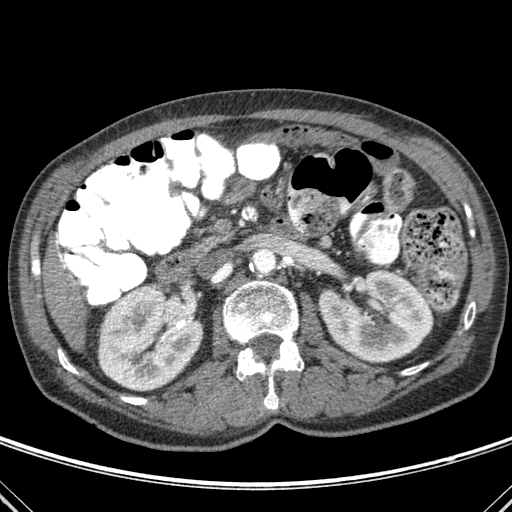 CT image.

Liver — 44:233:86:349.
Bone — 121:396:147:404, 464:302:475:329, 401:363:427:375, 223:280:303:409, 58:349:78:374, 242:208:256:219, 32:256:39:275.
Kidney — 369:299:381:309, 319:271:431:361, 99:282:202:390.